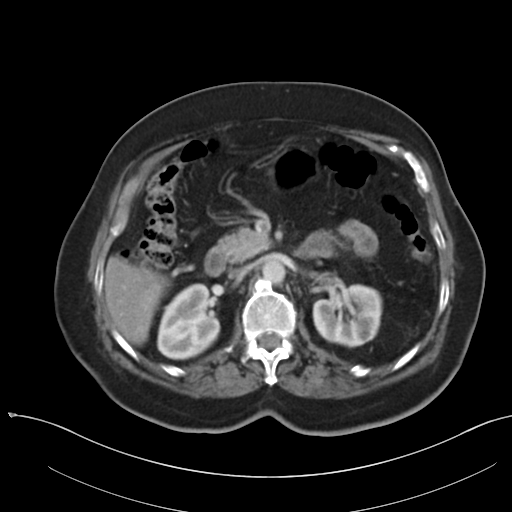
Abdomen | 512x512 px | CT image
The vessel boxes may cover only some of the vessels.
Hepatic vessel: bounding box 122, 286, 124, 288.